CT image.
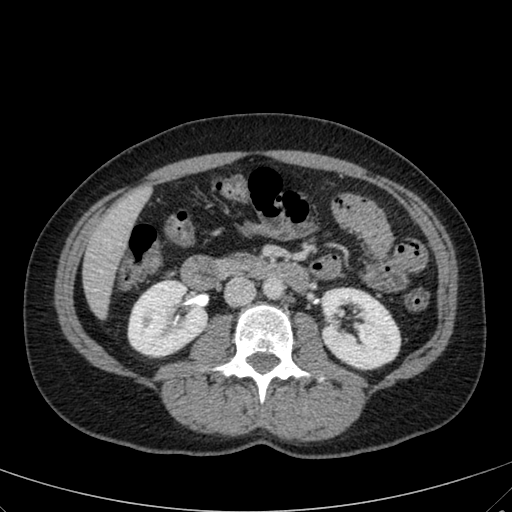
Kidney at (left=128, top=281, right=206, bottom=355), (left=322, top=288, right=399, bottom=368).
Liver at (left=83, top=199, right=136, bottom=317).